Abdomen | CT

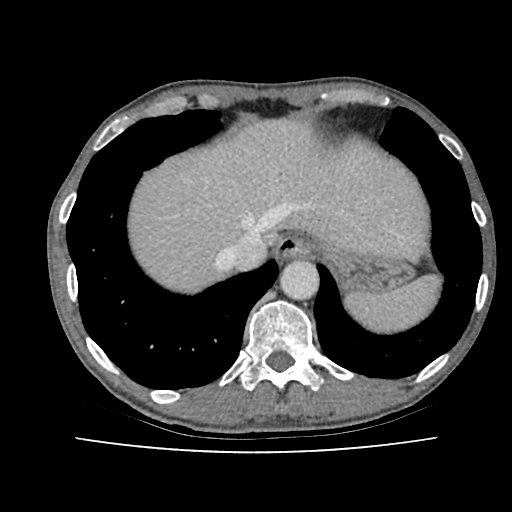

The liver lies within bbox(130, 120, 428, 288).